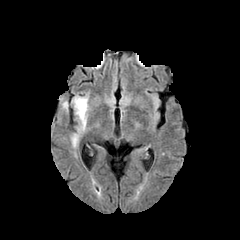
FLAIR MRI.
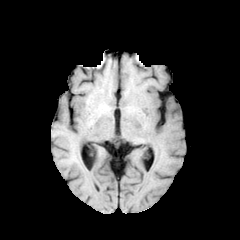
Same slice, T1-weighted MRI.
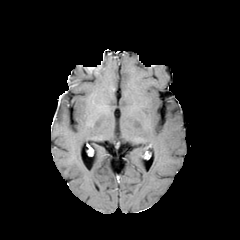
Same slice, post-contrast T1-weighted magnetic resonance.
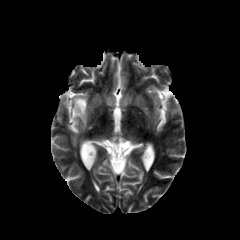
Same slice, T2-weighted MR image.
Head
Edema: bbox(61, 98, 69, 111); bbox(70, 93, 90, 147).